FLAIR MR.
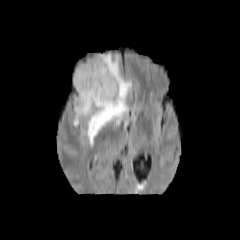
T1-weighted MR.
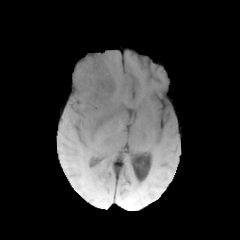
Post-contrast T1-weighted MRI.
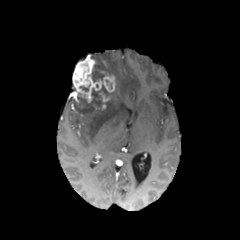
T2-weighted MRI.
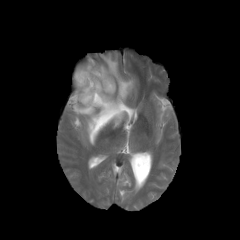
240x240 px. Brain.
Enhancing tumor — (x1=70, y1=54, x2=116, y2=103).
Edema — (x1=74, y1=53, x2=132, y2=143).
Non-enhancing tumor core — (x1=91, y1=55, x2=113, y2=81), (x1=102, y1=80, x2=118, y2=98), (x1=68, y1=91, x2=106, y2=113).